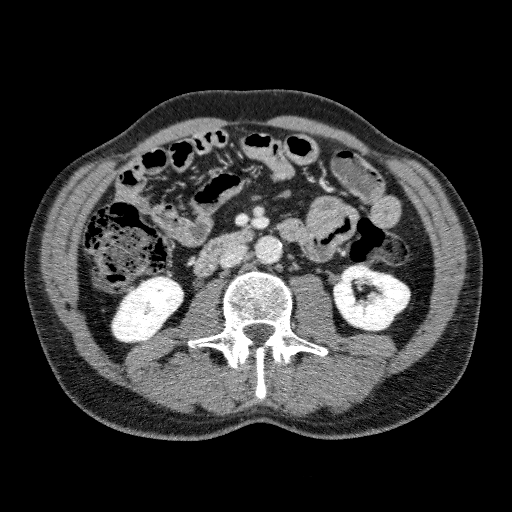 512x512 px. CT image.

kidney:
  - left=112, top=277, right=182, bottom=341
  - left=334, top=266, right=409, bottom=329